Brain
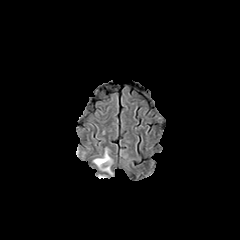
FLAIR magnetic resonance.
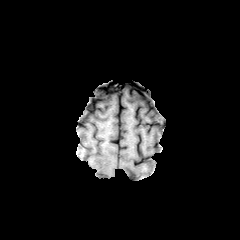
T1-weighted MR image.
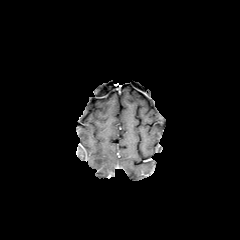
Post-contrast T1-weighted MR of the same slice.
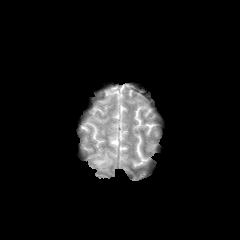
T2-weighted MRI of the same slice.
The edema is bounded by [94,151,111,170].